Image size 512x512, Computed tomography, Slice 397 of 917
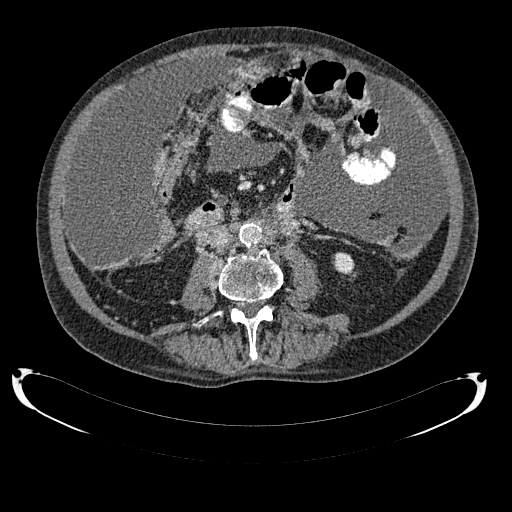
kidney:
  - <bbox>335, 253, 353, 273</bbox>